Field of view 407 mm wide, 2.50 mm slice spacing. CT image.

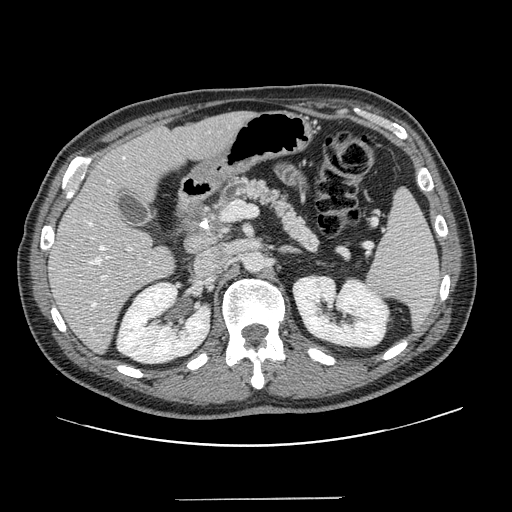 pancreas:
  - 175, 175, 321, 255